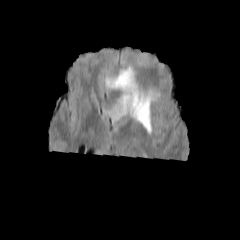
FLAIR magnetic resonance.
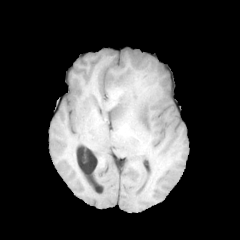
T1-weighted MR of the same slice.
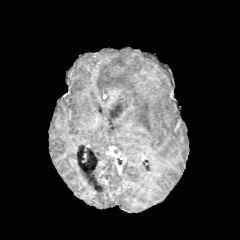
Same slice, post-contrast T1-weighted MR image.
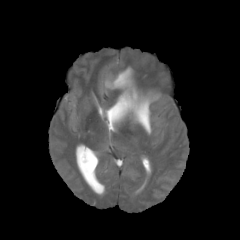
T2-weighted magnetic resonance.
Image size 240x240
The edema is located at rect(105, 67, 160, 132). The non-enhancing tumor core lies within rect(109, 103, 123, 117).